CT image; 512x512

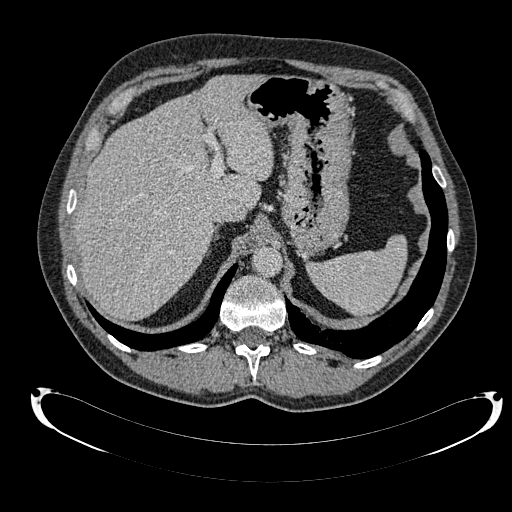 The liver is located at 75,76,272,318.